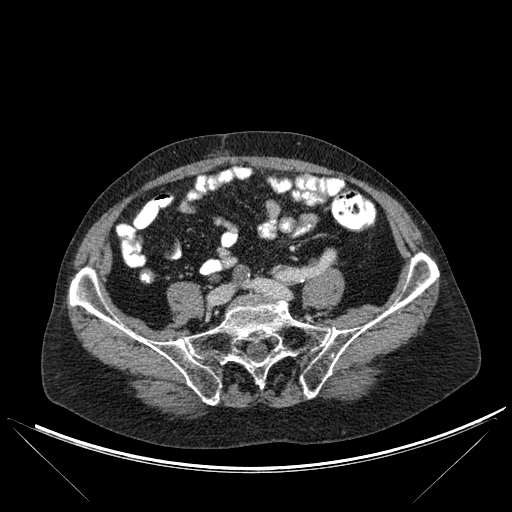
CT image | 512x512 px

The bone is at (69, 252, 438, 404).